Abdomen; Field of view 438 mm wide, 5.00 mm slice spacing; CT slice

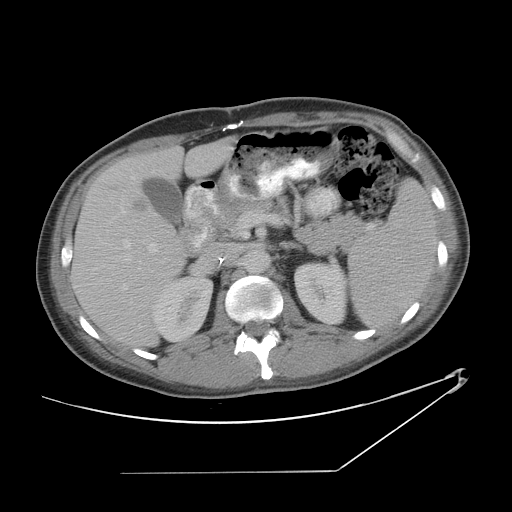
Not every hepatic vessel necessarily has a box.
hepatic vessel: 140:261:141:263, 152:170:154:173, 123:285:127:290, 123:240:130:247, 126:255:131:261, 123:196:124:200, 121:201:122:206, 149:244:156:252, 122:208:125:213 | liver tumor: 132:196:149:213